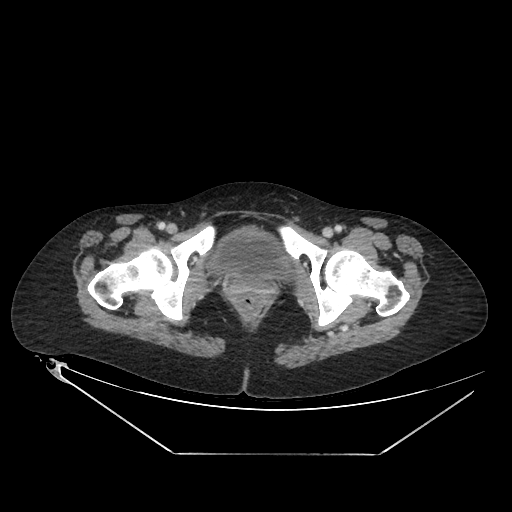 CT.
<segmentation>
  <urinary_bladder>200 228 302 289</urinary_bladder>
</segmentation>